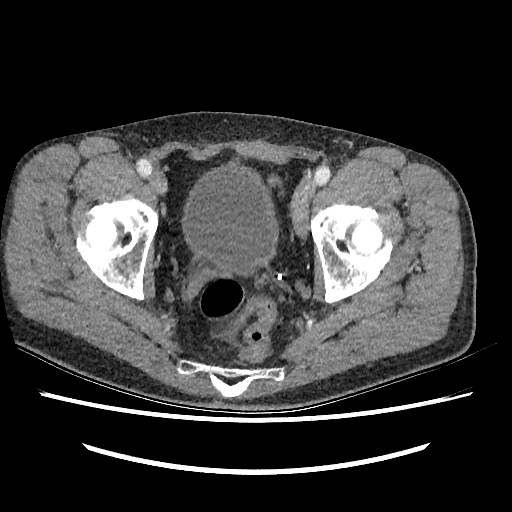

Lower abdomen, 512x512, CT scan slice
<segmentation>
  <urinary_bladder>rect(185, 168, 273, 274)</urinary_bladder>
</segmentation>